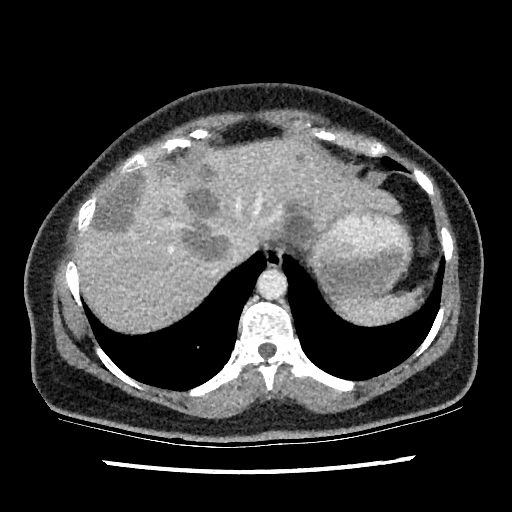
Computed tomography. Liver. 512x512.
<segmentation>
  <liver_lesion>left=94, top=172, right=145, bottom=231; left=199, top=167, right=211, bottom=180; left=160, top=163, right=184, bottom=179; left=296, top=153, right=304, bottom=161; left=187, top=188, right=218, bottom=216; left=276, top=203, right=314, bottom=248; left=183, top=222, right=228, bottom=258</liver_lesion>
  <liver>left=74, top=135, right=401, bottom=330</liver>
</segmentation>